CT, Abdomen

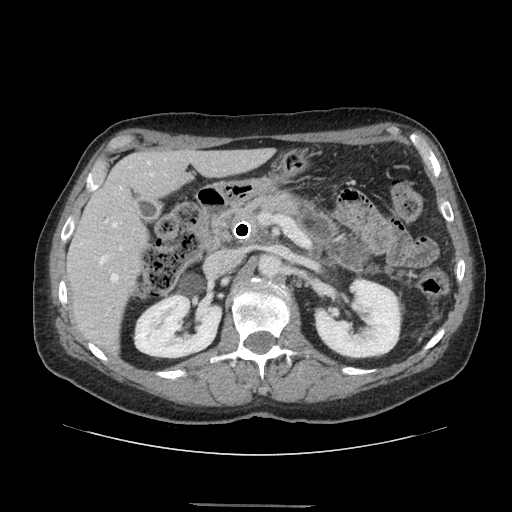 • pancreas: {"x1": 234, "y1": 194, "x2": 296, "y2": 229}